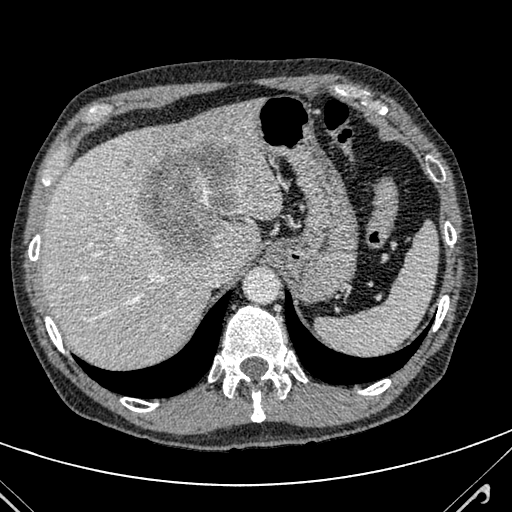

512x512. CT. Abdomen.
• hepatic lesion: region(136, 138, 239, 264)
• liver: region(42, 99, 281, 368)